CT. Slice index 40.

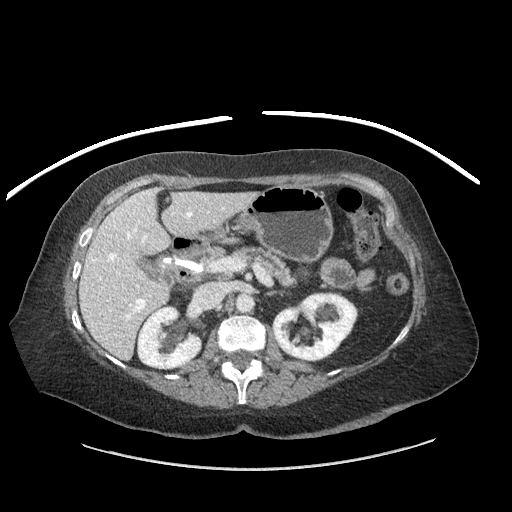 The pancreas is located at (left=236, top=248, right=294, bottom=285).